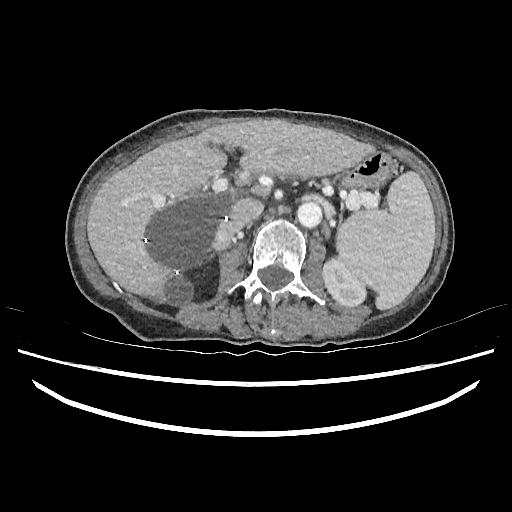
512x512 px. CT.
<segmentation>
  <kidney>322:260:366:306</kidney>
  <liver>88:121:375:306</liver>
  <focal_liver_lesion>166:274:193:303, 145:196:227:270</focal_liver_lesion>
</segmentation>